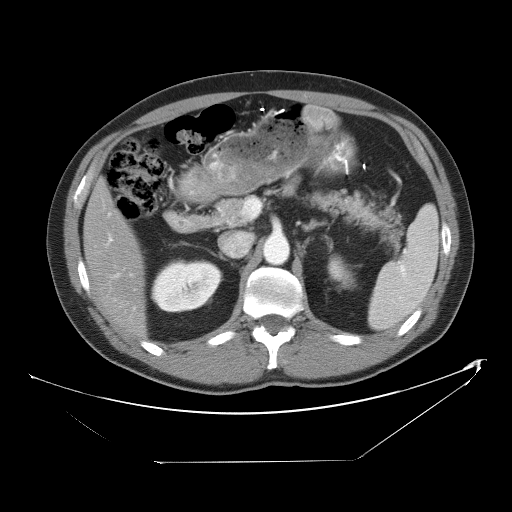 512x512 px; CT; Abdomen
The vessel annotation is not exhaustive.
Hepatic vessel = bbox=[111, 273, 119, 278]; bbox=[133, 306, 134, 309]; bbox=[108, 213, 110, 215]; bbox=[130, 273, 132, 275]; bbox=[105, 234, 111, 246].